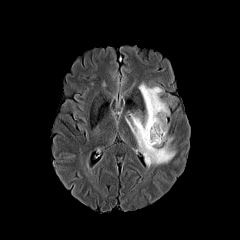
FLAIR MRI.
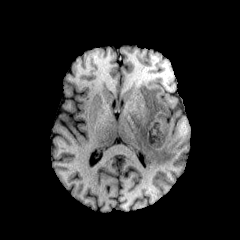
T1-weighted MR image of the same slice.
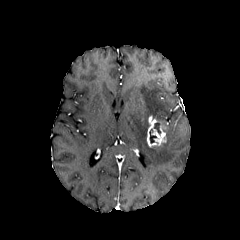
Post-contrast T1-weighted MRI of the same slice.
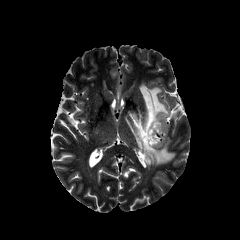
Same slice, T2-weighted MRI.
Head
The edema is located at box=[125, 83, 175, 167]. 2 non-enhancing tumor core regions are bounded by box=[154, 122, 161, 134]; box=[149, 129, 156, 143]. The enhancing tumor is bounded by box=[146, 115, 168, 147].